FLAIR MR.
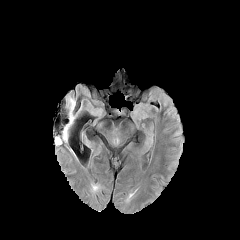
T1-weighted MR image.
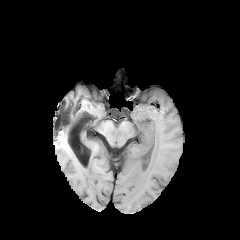
Post-contrast T1-weighted MR image.
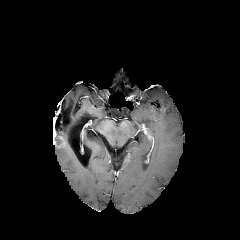
T2-weighted magnetic resonance.
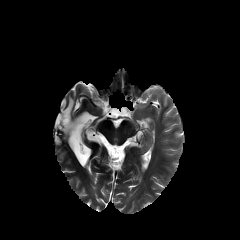
Brain
{
  "edema": [
    "l=63, t=96, r=75, b=139"
  ]
}